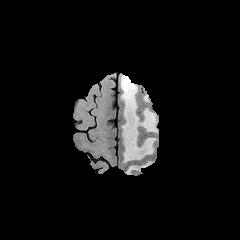
FLAIR MR image.
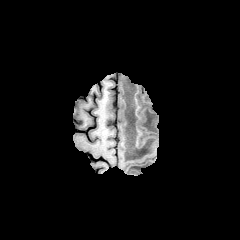
Same slice, T1-weighted MRI.
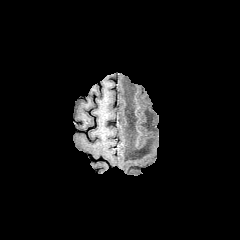
Post-contrast T1-weighted MRI.
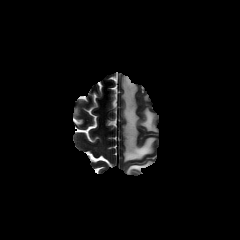
T2-weighted magnetic resonance.
240x240, Head
2 edema regions are bounded by (121, 76, 155, 162), (127, 164, 140, 173).